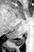
Magnetic resonance
The posterior hippocampus appears at rect(11, 38, 24, 45).